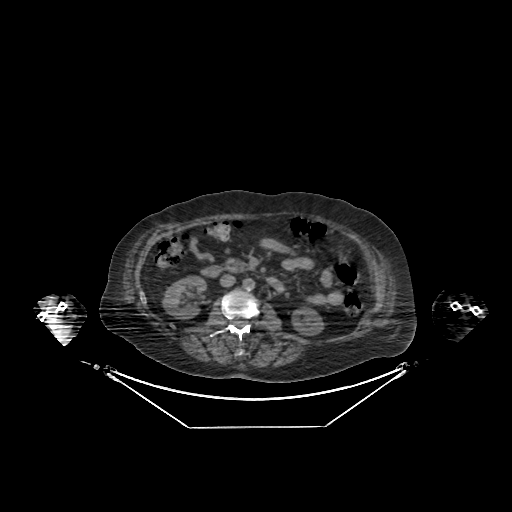
CT slice. 512x512.

The liver is at l=264, t=238, r=284, b=245. 2 kidney regions appear at l=292, t=307, r=324, b=335; l=162, t=276, r=206, b=319.